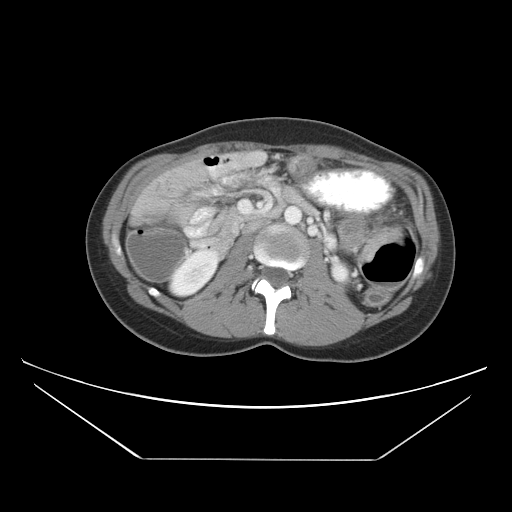
CT image; Image size 512x512
The colon tumor appears at (x1=358, y1=227, x2=404, y2=263).